Slice 376/547. CT.

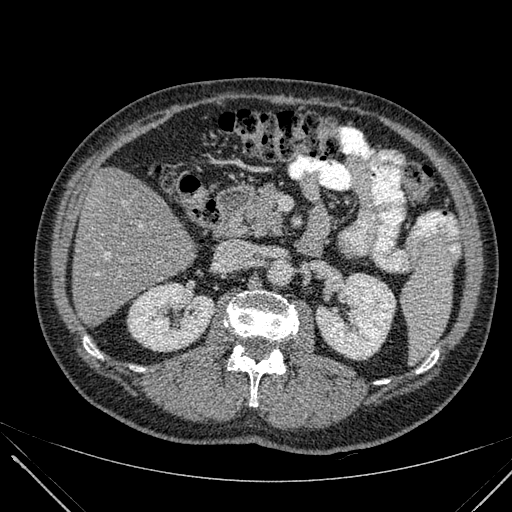

Segmented structures:
- kidney: 316, 273, 394, 358; 128, 283, 213, 351
- liver: 72, 168, 197, 324